Slice 99 of 155 | Brain
FLAIR MRI.
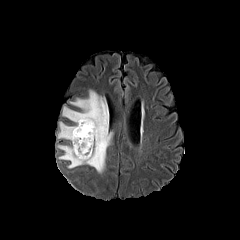
T1-weighted MRI.
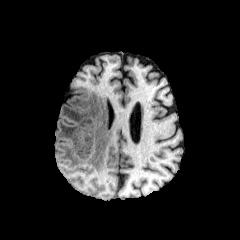
Post-contrast T1-weighted MRI.
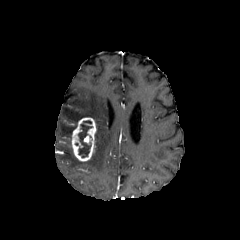
T2-weighted magnetic resonance.
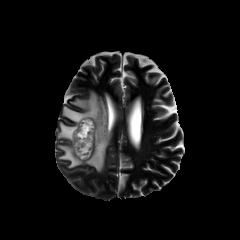
<segmentation>
  <non-enhancing_tumor_core>78 120 92 158</non-enhancing_tumor_core>
  <enhancing_tumor>69 117 97 162</enhancing_tumor>
  <edema>58 122 76 139, 57 145 82 168, 62 90 112 173</edema>
</segmentation>